Field of view 500x500 mm | CT slice | 512x512 | Slice index 48

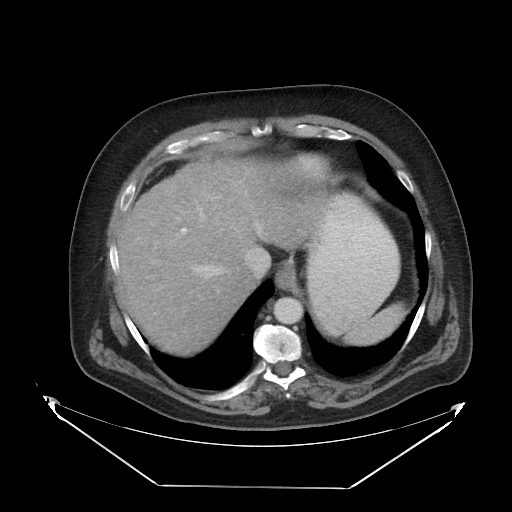 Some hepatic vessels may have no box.
{"hepatic_vessel": ["[245,248,268,276]", "[176,230,185,237]", "[194,200,205,221]", "[235,228,239,232]", "[170,241,172,243]", "[190,265,225,278]", "[254,221,262,234]"]}